CT

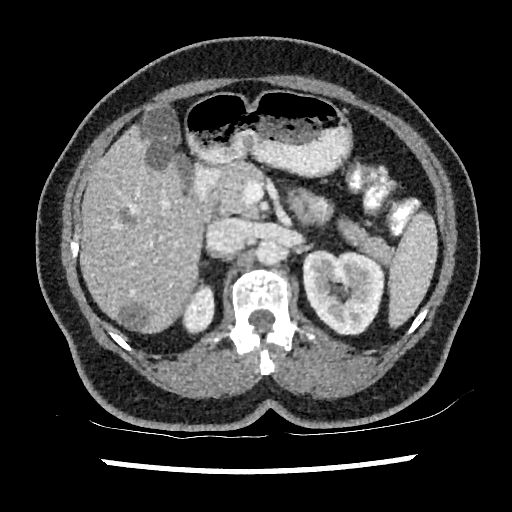 Segmented structures:
- focal liver lesion: 145 143 171 168, 117 303 146 327, 121 211 134 223
- liver: 80 127 202 331
- kidney: 185 288 212 331, 300 251 382 333